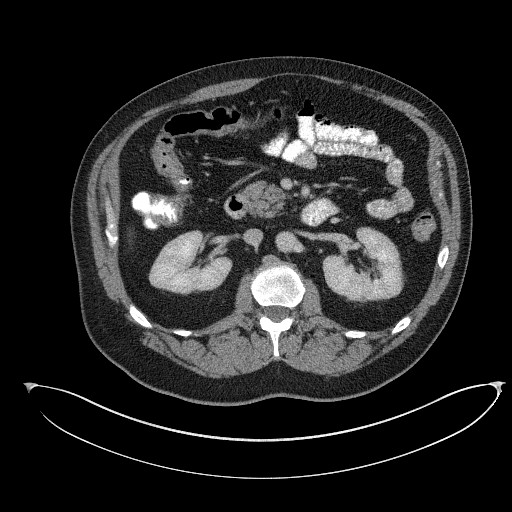
CT slice; Abdomen
The pancreas is located at bbox(243, 180, 285, 217).